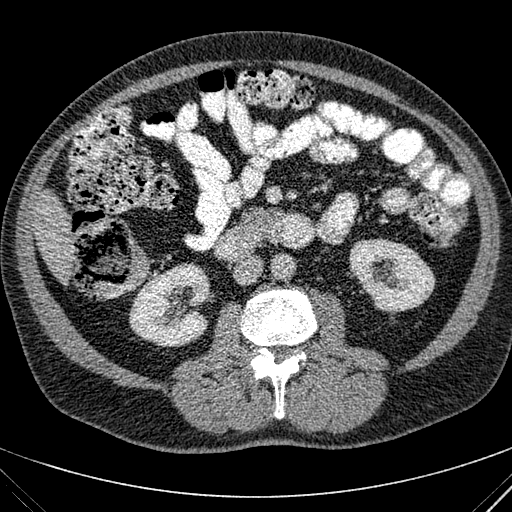
512x512 | CT | Liver
2 kidney regions are located at box(129, 263, 209, 346); box(350, 239, 434, 311). The liver lies within box(36, 190, 71, 283).